Medial temporal lobe | Slice 7 of 33 | MR

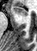 Annotated regions:
* anterior hippocampus: x1=13 y1=6 x2=27 y2=14